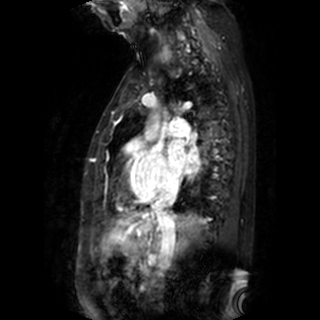
Heart, MR image
Left atrium — <box>167,140,198,173</box>.